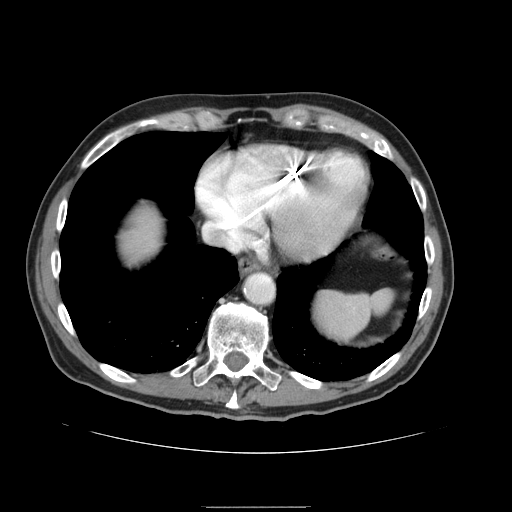

Computed tomography.
Spleen: <box>313,289,395,340</box>.